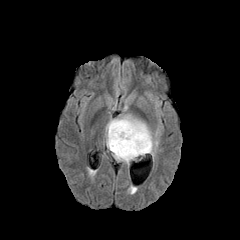
FLAIR MR.
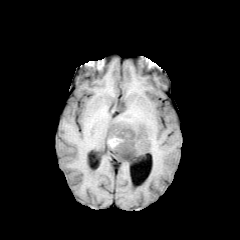
T1-weighted MR.
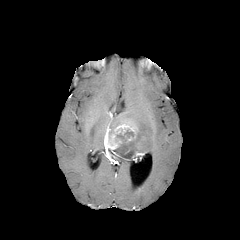
Post-contrast T1-weighted MRI.
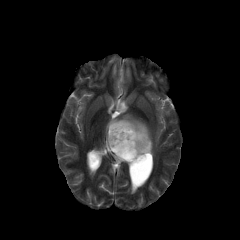
Same slice, T2-weighted MRI.
Brain
Enhancing tumor: bounding box left=104, top=118, right=138, bottom=156.
Edema: bounding box left=108, top=97, right=159, bottom=158; left=111, top=152, right=132, bottom=166.
Non-enhancing tumor core: bounding box left=113, top=127, right=148, bottom=161.